FLAIR MR.
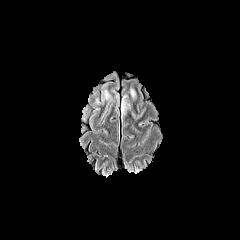
T1-weighted MR image.
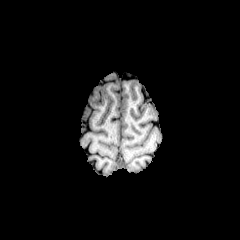
Post-contrast T1-weighted MR image.
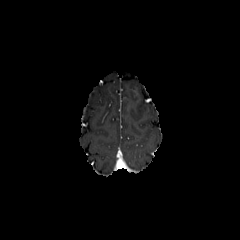
T2-weighted magnetic resonance.
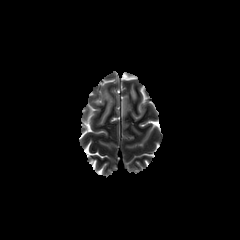
Brain
2 edema regions are located at 103 89 112 104, 121 97 131 116.